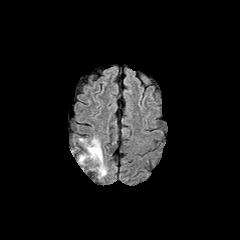
FLAIR magnetic resonance.
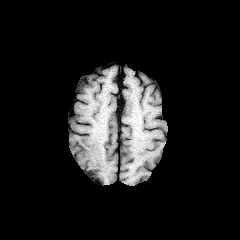
T1-weighted MR.
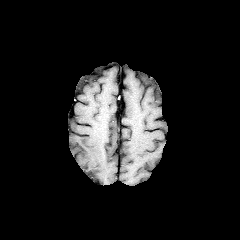
Post-contrast T1-weighted MRI.
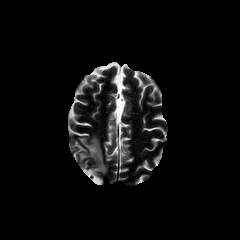
Same slice, T2-weighted MRI.
240x240 px; Head
edema: bbox(76, 136, 107, 178)